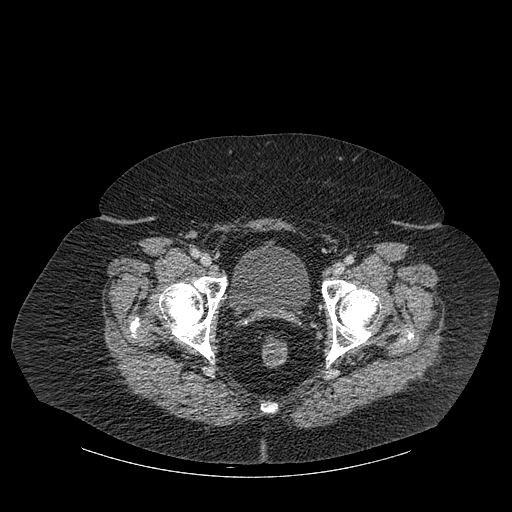
Computed tomography, Image size 512x512
{
  "urinary_bladder": [
    "box=[230, 242, 310, 322]"
  ],
  "bone": [
    "box=[322, 280, 381, 365]",
    "box=[130, 317, 139, 336]",
    "box=[159, 276, 226, 361]",
    "box=[261, 403, 277, 412]"
  ]
}